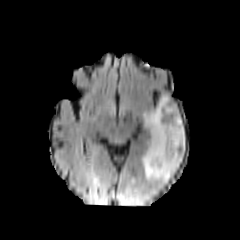
FLAIR magnetic resonance.
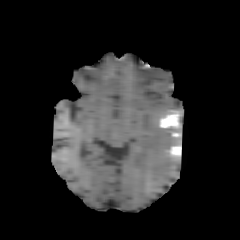
Same slice, T1-weighted MRI.
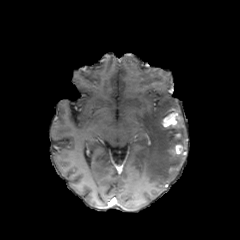
Post-contrast T1-weighted MR of the same slice.
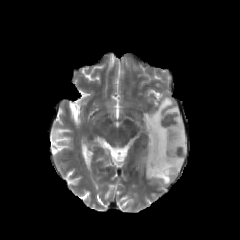
T2-weighted MR image.
Image size 240x240.
{
  "enhancing_tumor": [
    "bbox=[169, 144, 186, 155]",
    "bbox=[162, 111, 180, 127]"
  ],
  "edema": [
    "bbox=[140, 93, 186, 184]"
  ],
  "non-enhancing_tumor_core": [
    "bbox=[167, 145, 174, 157]"
  ]
}